CT image, Slice index 426, Field of view 400 mm wide, 0.80 mm slice spacing, 512x512 px

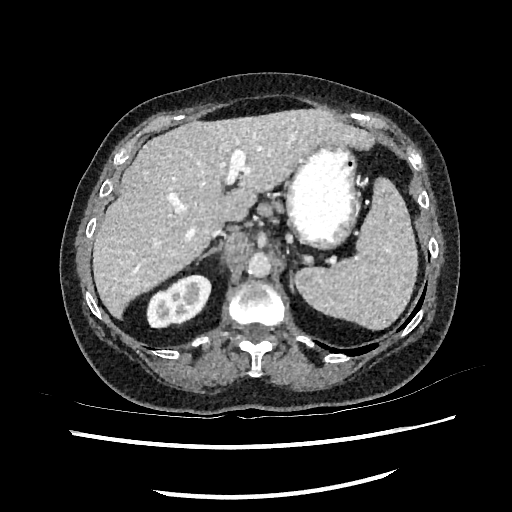

liver: (93,108,375,318) | kidney: (148,276,210,327)